FLAIR MR.
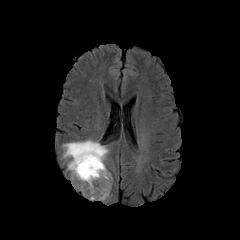
T1-weighted MRI.
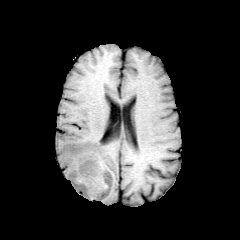
Post-contrast T1-weighted magnetic resonance.
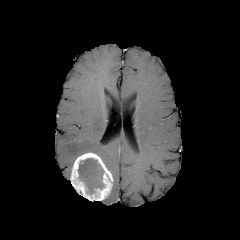
T2-weighted magnetic resonance.
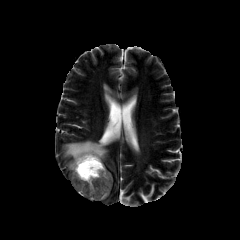
Head
Enhancing tumor: [70,152,112,200].
Non-enhancing tumor core: [78,158,104,191].
Edema: [62,139,108,173].